Image size 512x512; Abdomen; CT image 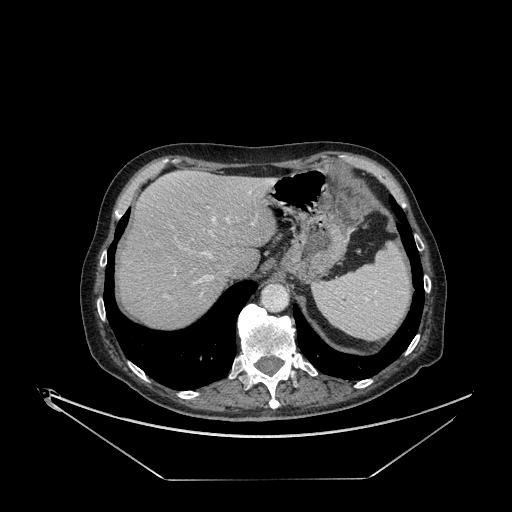 {
  "liver": [
    "119:170:275:329"
  ]
}